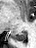 Magnetic resonance
posterior hippocampus: (left=12, top=33, right=27, bottom=41)